FLAIR MRI.
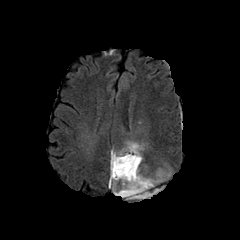
T1-weighted MR image.
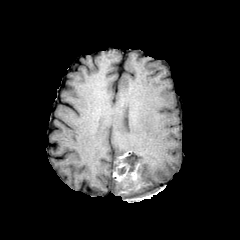
Post-contrast T1-weighted MR.
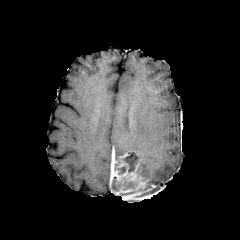
T2-weighted magnetic resonance.
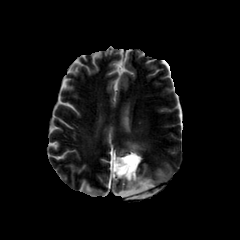
Head
non-enhancing tumor core: [139, 179, 155, 191], [115, 152, 141, 179], [136, 190, 151, 198], [111, 177, 137, 191] | enhancing tumor: [109, 152, 145, 199] | edema: [116, 141, 169, 185]